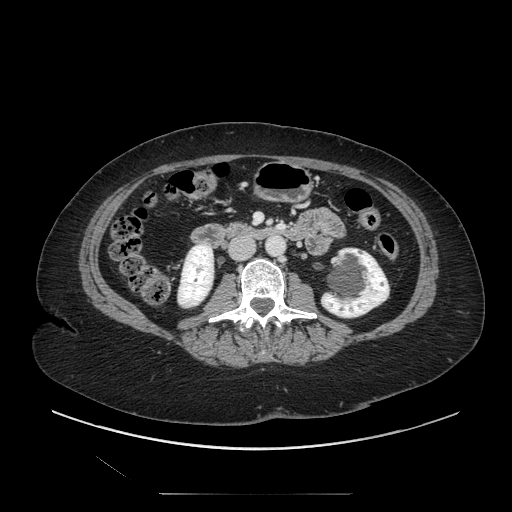
512x512 px, CT scan slice
The pancreas appears at [230,223,248,233].